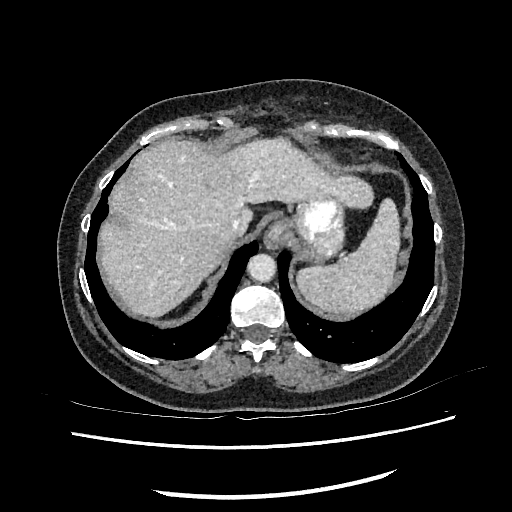
Computed tomography | Abdomen

The liver is located at bbox=[100, 137, 371, 315].